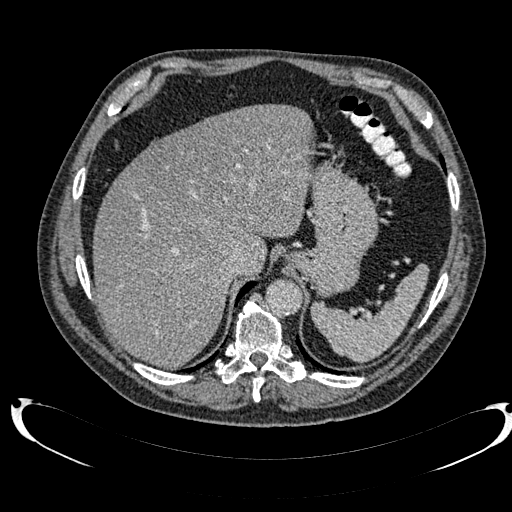

CT slice

liver lesion: 136:110:268:217 | liver: 93:105:312:369, 149:130:181:147